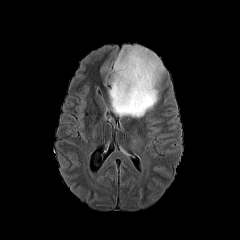
FLAIR MR image.
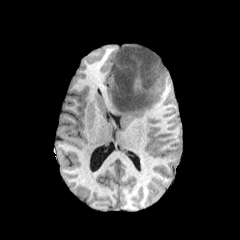
T1-weighted MR image of the same slice.
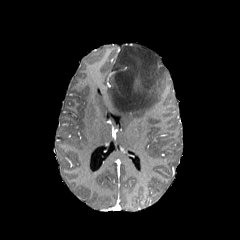
Post-contrast T1-weighted MR of the same slice.
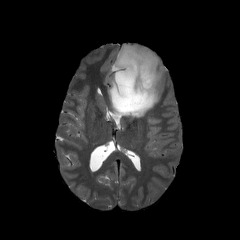
T2-weighted magnetic resonance of the same slice.
240x240 px | Head
Edema: box=[107, 47, 163, 119].